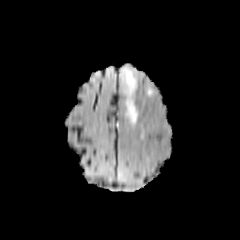
FLAIR MR.
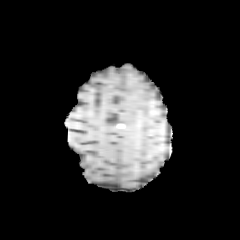
T1-weighted MRI of the same slice.
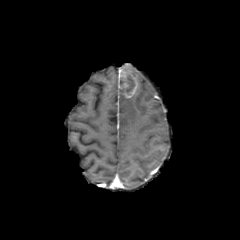
Same slice, post-contrast T1-weighted MR.
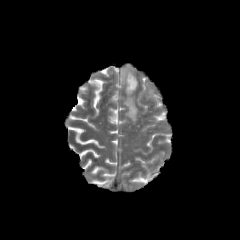
T2-weighted MR image of the same slice.
Non-enhancing tumor core at left=120, top=75, right=135, bottom=94.
Edema at left=125, top=96, right=138, bottom=123.
Enhancing tumor at left=120, top=65, right=137, bottom=98.